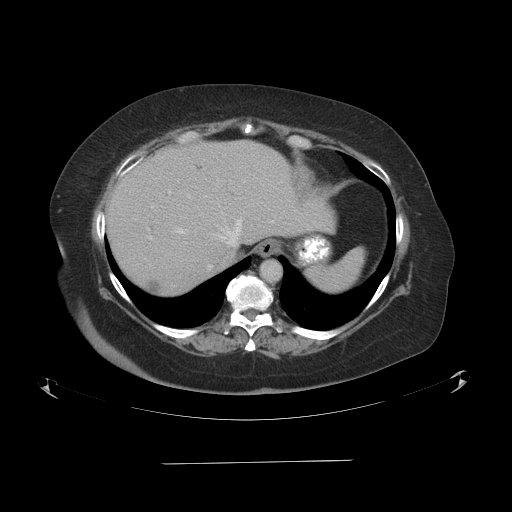

Computed tomography.
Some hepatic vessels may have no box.
{
  "liver_tumor": [
    "box(145, 279, 159, 290)"
  ],
  "hepatic_vessel": [
    "box(186, 194, 190, 197)",
    "box(177, 229, 186, 233)",
    "box(214, 218, 241, 245)",
    "box(208, 265, 211, 268)"
  ]
}